Slice 133 of 218 | CT scan slice | Image size 512x512
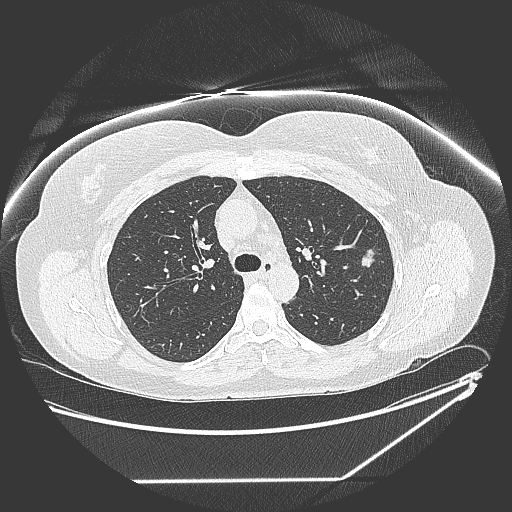 <segmentation>
  <lung_tumor><bbox>361, 249, 374, 268</bbox></lung_tumor>
</segmentation>